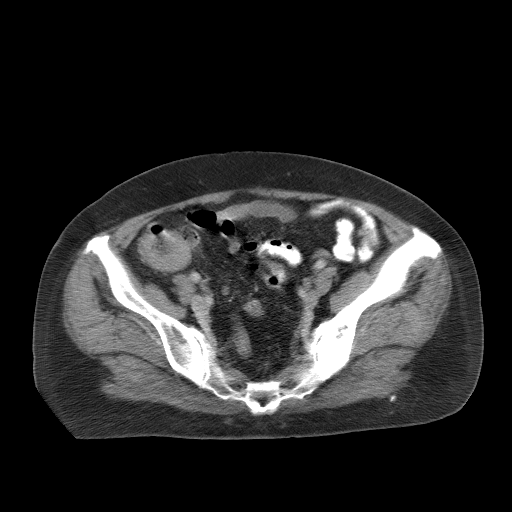

CT image. Image size 512x512.

Segmented structures:
• colon tumor: (141, 234, 190, 270)